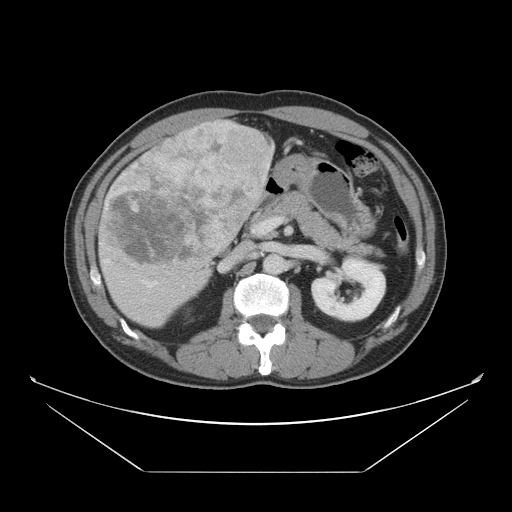
512x512 px; CT; Liver
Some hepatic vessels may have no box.
Hepatic vessel: bounding box x1=143 y1=280 x2=156 y2=293, x1=102 y1=259 x2=109 y2=272.
Liver tumor: bounding box x1=100 y1=126 x2=270 y2=268.